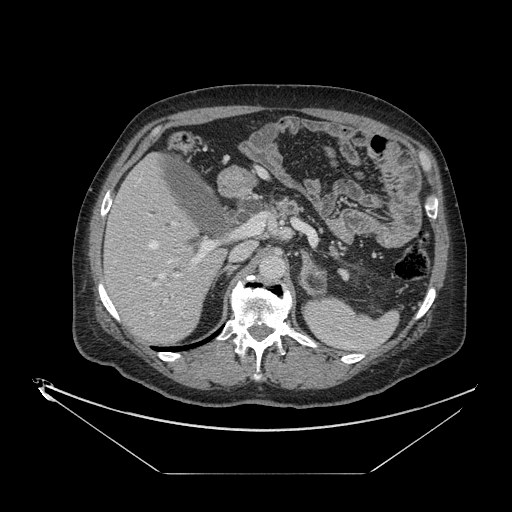
CT; Image size 512x512
Pancreas — box=[275, 196, 303, 217]; box=[329, 246, 341, 258].